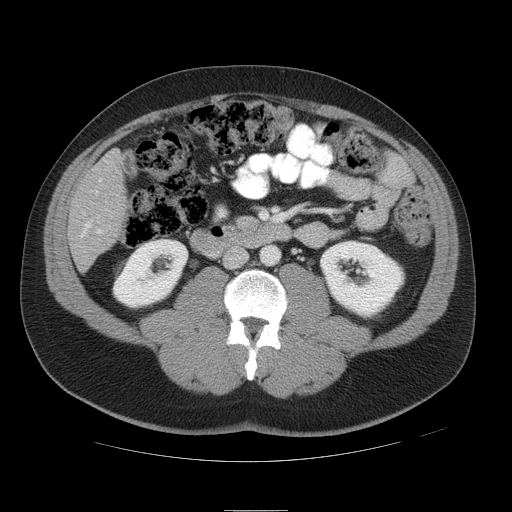

CT image; Image size 512x512; Liver
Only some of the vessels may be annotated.
3 hepatic vessel regions are bounded by (97,230,101,233), (82,223,90,235), (95,191,97,193).